FLAIR MR.
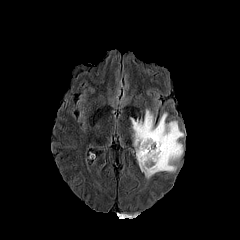
T1-weighted MR image.
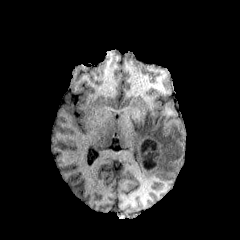
Post-contrast T1-weighted magnetic resonance.
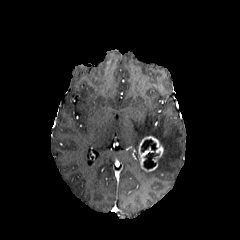
T2-weighted MRI.
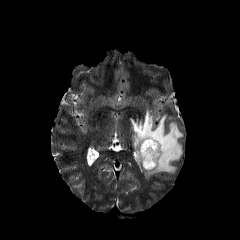
Head.
Segmented structures:
* edema: (130, 110, 184, 178)
* enhancing tumor: (138, 135, 163, 172)
* non-enhancing tumor core: (140, 139, 159, 169)